Image width 240 mm, Slice 82 of 155, Image size 240x240
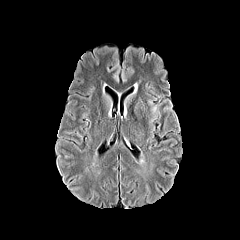
FLAIR MRI.
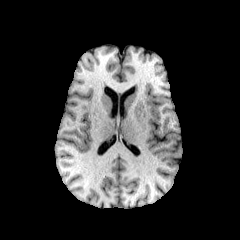
Same slice, T1-weighted magnetic resonance.
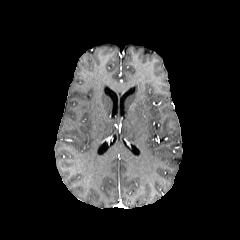
Post-contrast T1-weighted MR image.
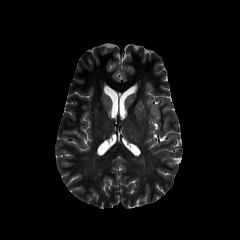
T2-weighted magnetic resonance.
edema: (150,106,158,122)